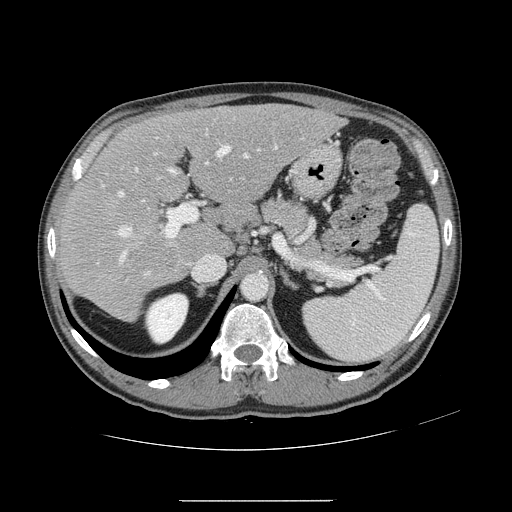 Image size 512x512, CT slice

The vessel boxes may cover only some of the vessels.
Liver tumor: bounding box region(130, 245, 178, 270).
Top 15 of 16 hepatic vessel regions: bounding box region(166, 204, 196, 237); region(118, 191, 123, 197); region(117, 225, 131, 236); region(120, 251, 125, 262); region(135, 168, 137, 171); region(168, 168, 175, 174); region(244, 154, 247, 156); region(101, 184, 104, 186); region(258, 149, 259, 150); region(206, 129, 207, 135); region(216, 145, 230, 156); region(145, 271, 149, 275); region(142, 200, 144, 201); region(158, 177, 160, 178); region(275, 146, 277, 148).